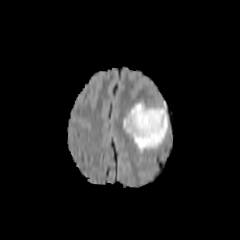
FLAIR MRI.
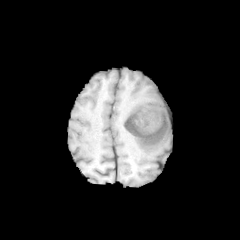
T1-weighted MRI.
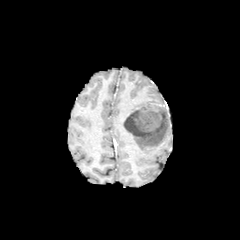
Post-contrast T1-weighted magnetic resonance.
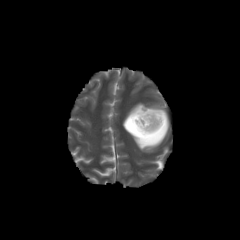
Same slice, T2-weighted magnetic resonance.
Image size 240x240
The non-enhancing tumor core appears at <bbox>124, 106, 162, 137</bbox>. The edema appears at <bbox>123, 99, 170, 151</bbox>.